Computed tomography, Liver

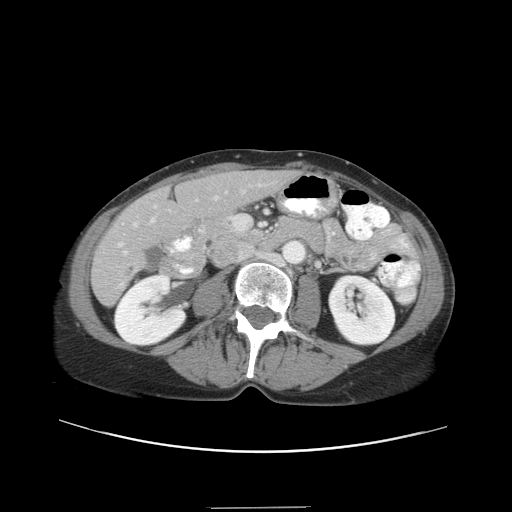

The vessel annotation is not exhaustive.
11 hepatic vessel regions are bounded by [x1=214, y1=196, x2=218, y2=199], [x1=226, y1=191, x2=227, y2=193], [x1=118, y1=283, x2=123, y2=288], [x1=196, y1=199, x2=198, y2=201], [x1=241, y1=190, x2=245, y2=193], [x1=133, y1=222, x2=137, y2=226], [x1=168, y1=210, x2=170, y2=211], [x1=249, y1=185, x2=251, y2=186], [x1=150, y1=217, x2=155, y2=222], [x1=118, y1=242, x2=123, y2=246], [x1=123, y1=251, x2=127, y2=254].